512x512 | Slice 139 of 266 | CT 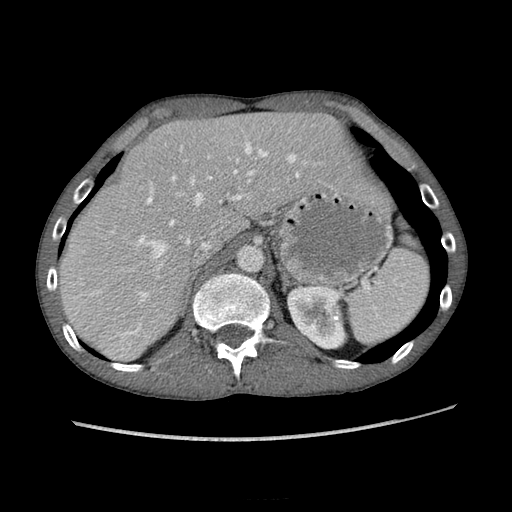

liver: bbox=[58, 110, 362, 356] | kidney: bbox=[289, 287, 343, 347]